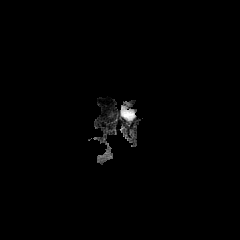
FLAIR magnetic resonance.
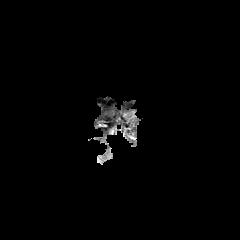
Same slice, T1-weighted MR image.
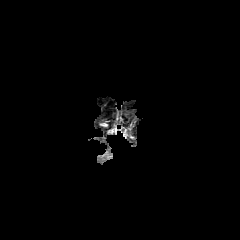
Same slice, post-contrast T1-weighted MR.
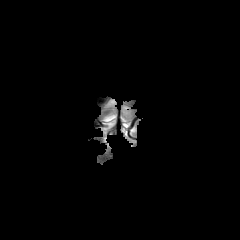
Same slice, T2-weighted MR image.
{"edema": ["bbox=[121, 106, 134, 120]"]}